Slice index 321, 512x512 px, CT 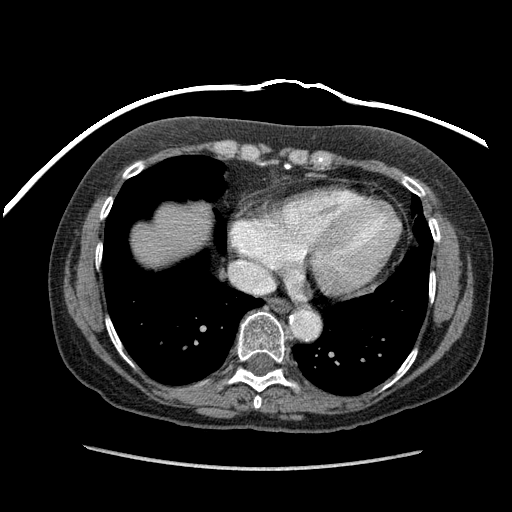
liver: box=[134, 205, 208, 266]